MR image; 32x49 px; Slice 18/38; Hippocampus
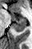

Segmented structures:
- posterior hippocampus: [x1=13, y1=22, x2=26, y2=31]
- anterior hippocampus: [x1=11, y1=13, x2=26, y2=21]